Slice 77 of 155 | Field of view 240x240 mm | Head
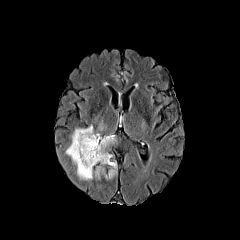
FLAIR magnetic resonance.
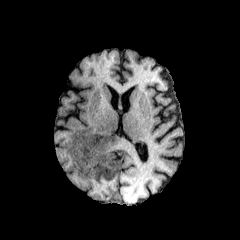
T1-weighted MR.
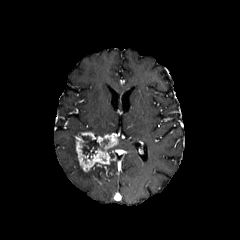
Same slice, post-contrast T1-weighted MR image.
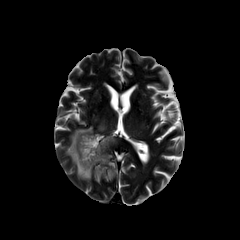
T2-weighted MR image of the same slice.
Findings:
* edema: <box>66,126,117,182</box>
* non-enhancing tumor core: <box>81,135,104,159</box>
* enhancing tumor: <box>74,133,119,171</box>, <box>80,132,96,139</box>